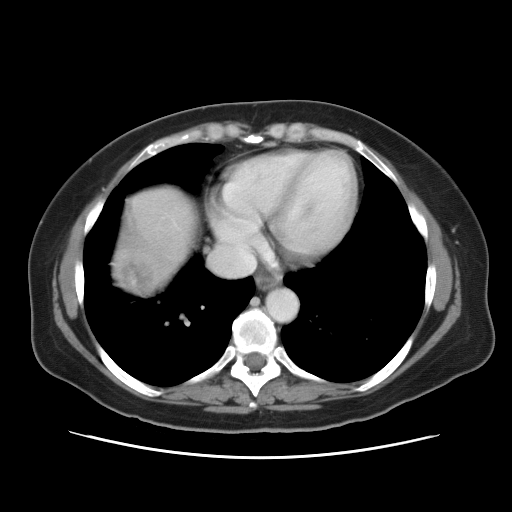
CT scan slice | Abdomen

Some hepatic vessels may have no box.
2 hepatic vessel regions are bounded by <bbox>174, 224, 181, 230</bbox>, <bbox>210, 237, 256, 276</bbox>. The liver tumor is bounded by <bbox>117, 203, 168, 291</bbox>.